Computed tomography; Image size 512x512 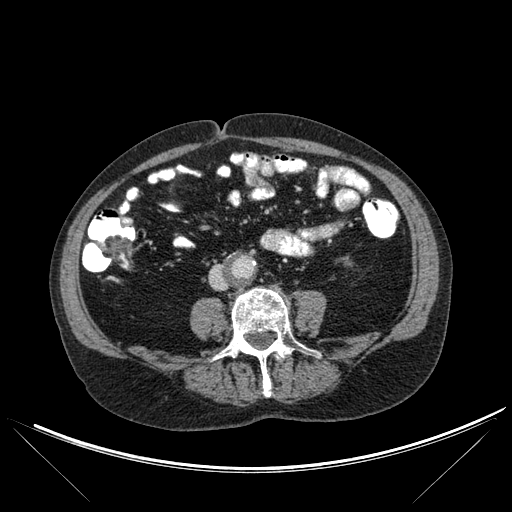
bone: l=220, t=288, r=306, b=396